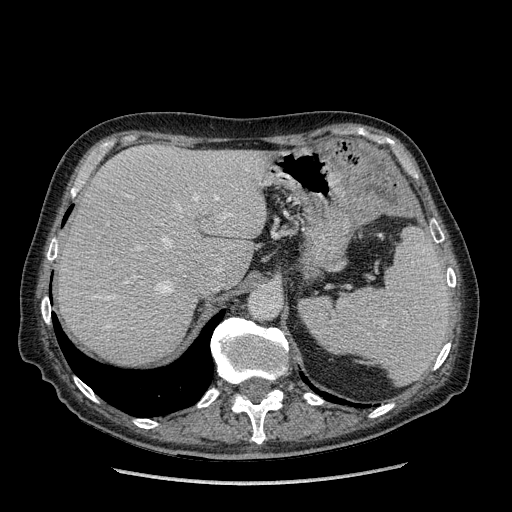 512x512, CT image
liver:
  - box(58, 145, 270, 366)